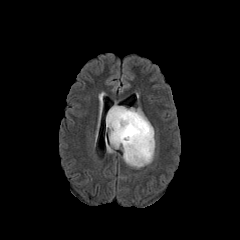
FLAIR MR.
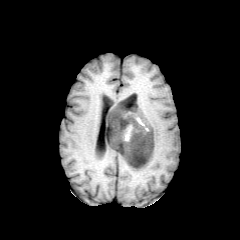
T1-weighted MR.
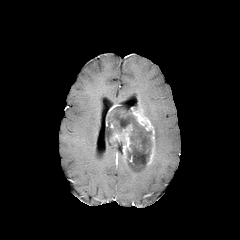
Post-contrast T1-weighted MRI.
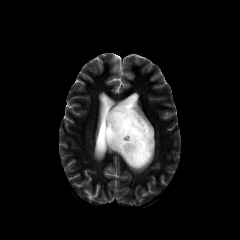
T2-weighted MR image of the same slice.
enhancing tumor: l=110, t=125, r=132, b=158; l=131, t=107, r=154, b=164 | non-enhancing tumor core: l=105, t=106, r=152, b=171 | edema: l=105, t=134, r=115, b=153